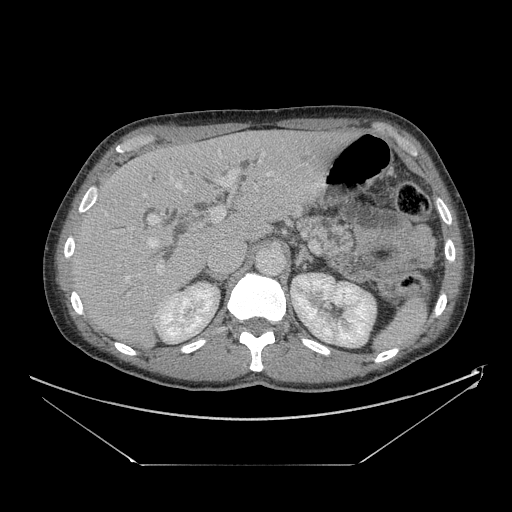

Computed tomography

The pancreas is located at 300 215 354 256.